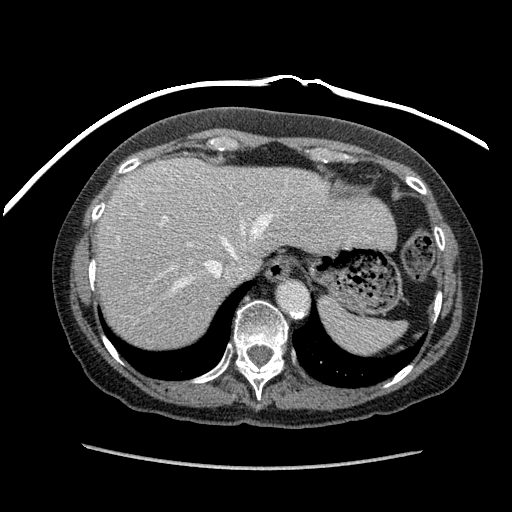
512x512 px, CT
The liver is located at [x1=95, y1=159, x2=395, y2=349].